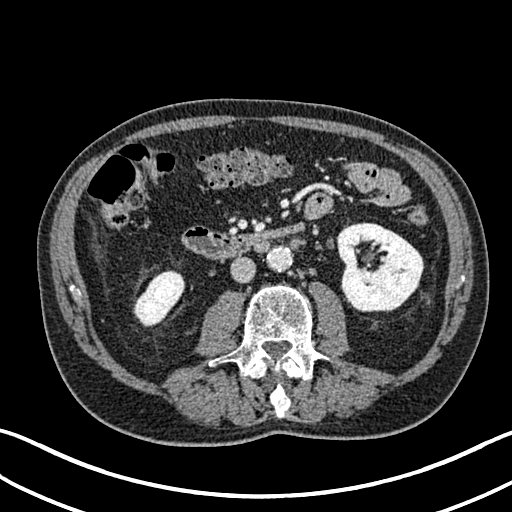 CT.

{
  "kidney": [
    "(x1=135, y1=271, x2=183, y2=324)",
    "(x1=338, y1=223, x2=422, y2=310)"
  ]
}